Liver. Slice index 371. CT.
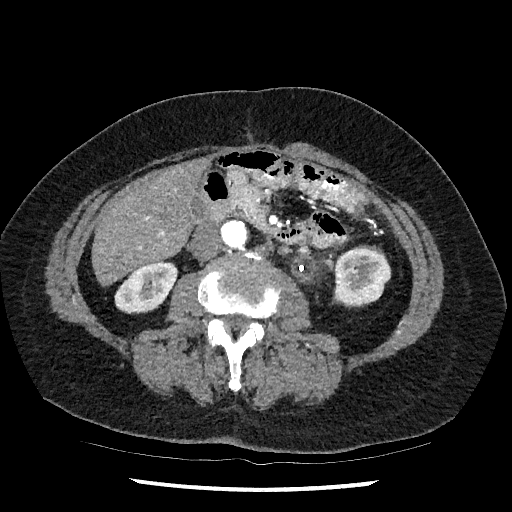
2 kidney regions appear at region(115, 262, 176, 312); region(335, 248, 390, 304). The liver is bounded by region(92, 160, 207, 285).